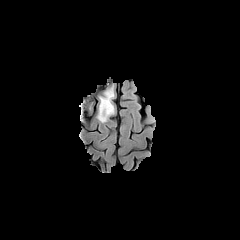
FLAIR magnetic resonance.
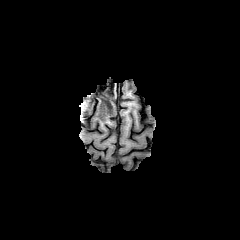
T1-weighted MRI.
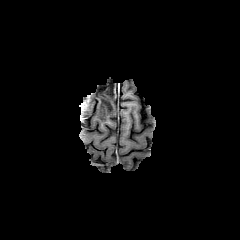
Post-contrast T1-weighted MRI.
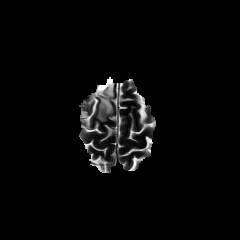
T2-weighted MR image of the same slice.
Annotated regions:
- edema: [95, 85, 115, 121], [84, 102, 93, 112]
- non-enhancing tumor core: [98, 95, 110, 107]